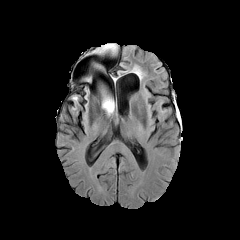
FLAIR MR.
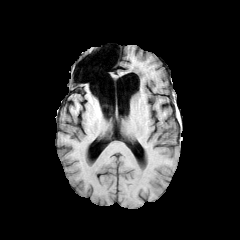
T1-weighted MR image.
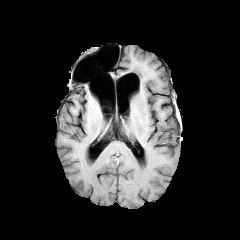
Post-contrast T1-weighted magnetic resonance.
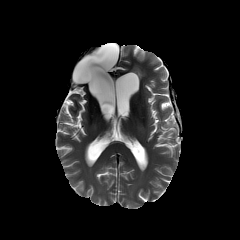
T2-weighted MRI.
Brain
{
  "non-enhancing_tumor_core": [
    "102:90:111:109"
  ],
  "edema": [
    "98:44:117:55",
    "102:94:115:117"
  ]
}